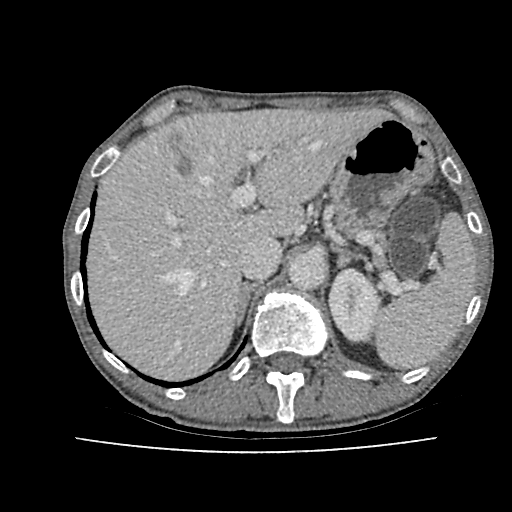
CT image. 512x512 px.
Annotated regions:
* kidney: rect(329, 272, 377, 339)
* focal liver lesion: rect(167, 134, 195, 177)
* liver: rect(89, 110, 379, 378)